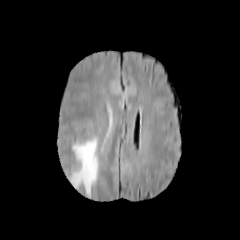
FLAIR MR image.
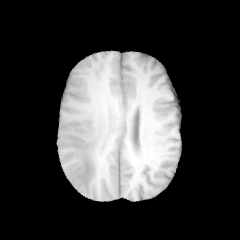
Same slice, T1-weighted MRI.
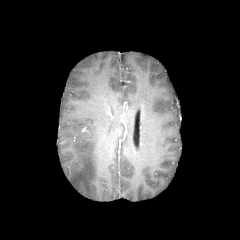
Post-contrast T1-weighted MR.
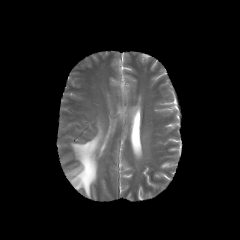
Same slice, T2-weighted MR.
Brain
Edema: bounding box 69 126 104 196.